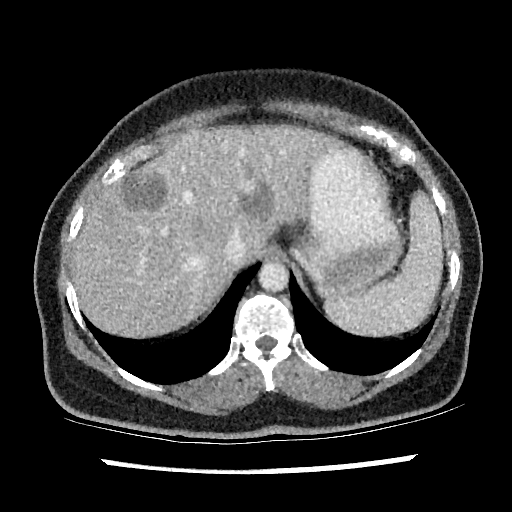

CT scan slice. Liver. The liver appears at [73,128,339,335]. 2 focal liver lesion regions are bounded by [238,184,271,215], [119,173,165,210].